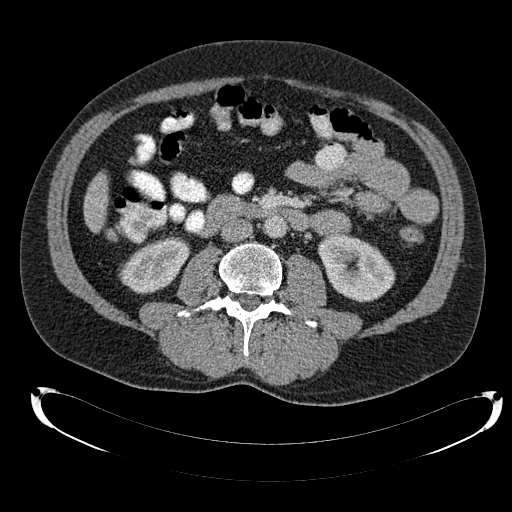 CT, Image size 512x512
2 kidney regions are bounded by 319 234 394 301, 122 239 188 292. The liver is bounded by 85 173 107 231.